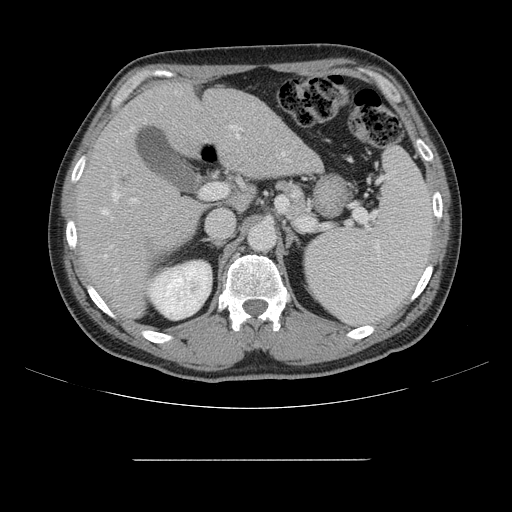

512x512. Liver. CT slice.
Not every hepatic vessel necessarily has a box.
Hepatic vessel: bounding box 113:191:120:199, 103:255:106:258, 111:217:112:219, 101:209:108:214, 130:198:136:203, 281:151:284:156, 117:281:118:283, 230:126:241:138, 101:184:104:185, 110:246:112:247, 113:171:115:177.